Slice index 62; Head
FLAIR magnetic resonance.
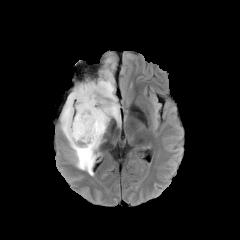
T1-weighted MRI.
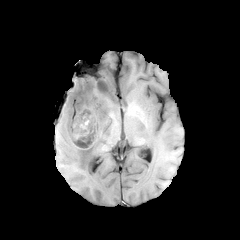
Post-contrast T1-weighted magnetic resonance.
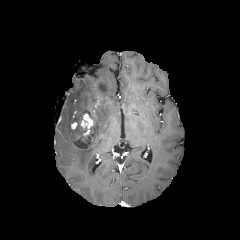
T2-weighted magnetic resonance.
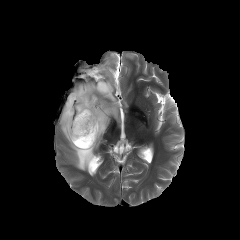
Annotated regions:
- edema: 61:68:120:175
- enhancing tumor: 79:113:94:135
- non-enhancing tumor core: 74:97:101:148